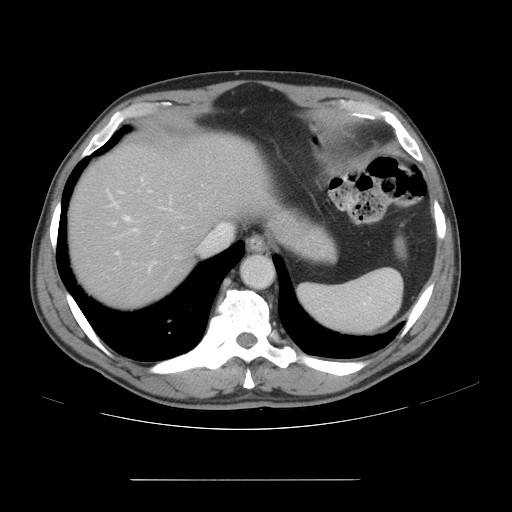

Computed tomography | Image size 512x512 | Abdomen
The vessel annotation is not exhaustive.
{
  "hepatic_vessel": [
    "106 189 117 206",
    "148 190 151 192",
    "140 177 143 185",
    "148 260 155 272",
    "115 251 118 254",
    "113 222 116 225",
    "123 216 132 221",
    "119 191 123 193"
  ]
}